CT; Liver

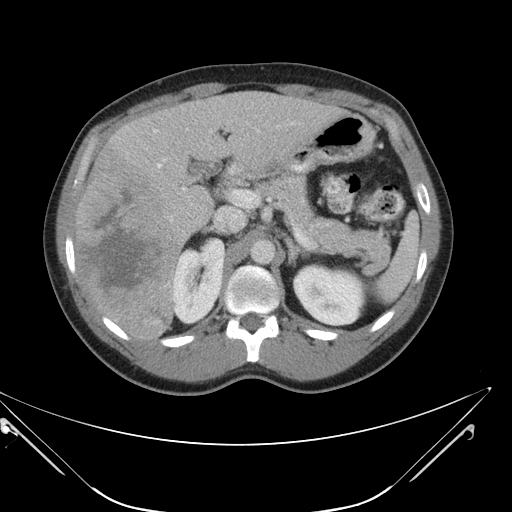
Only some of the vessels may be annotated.
liver tumor: (76,150,177,339) | hepatic vessel: (157,164,160,167), (163,158,165,161), (153,129,157,132), (276,125,278,127), (216,207,243,229), (186,128,187,130), (170,216,172,220), (183,187,185,190)